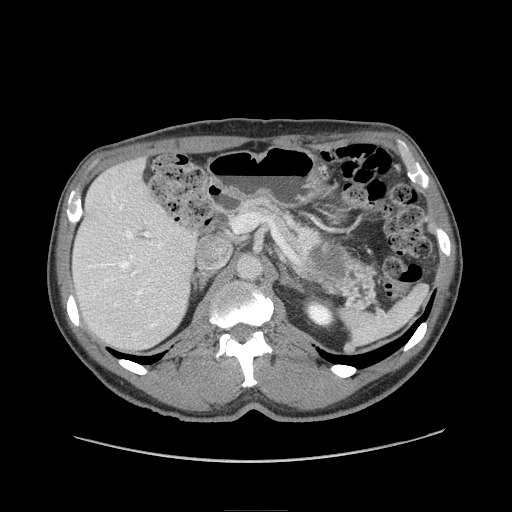 Abdomen | 512x512 | CT slice
* pancreas: l=240, t=198, r=363, b=287
* pancreatic tumor: l=309, t=243, r=346, b=281